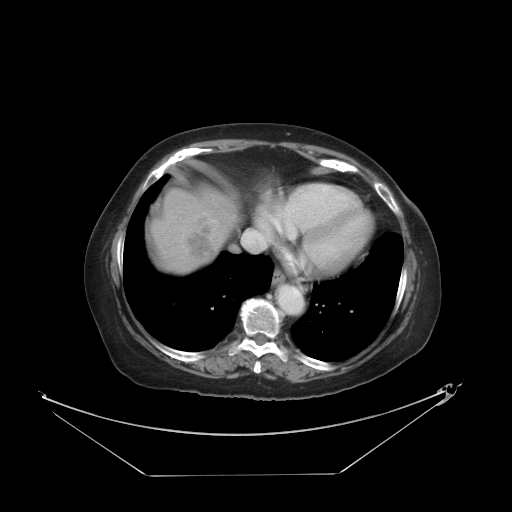 512x512 px | Computed tomography
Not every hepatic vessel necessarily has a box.
Findings:
• liver tumor: 185,224,212,256